CT slice. Lower abdomen.

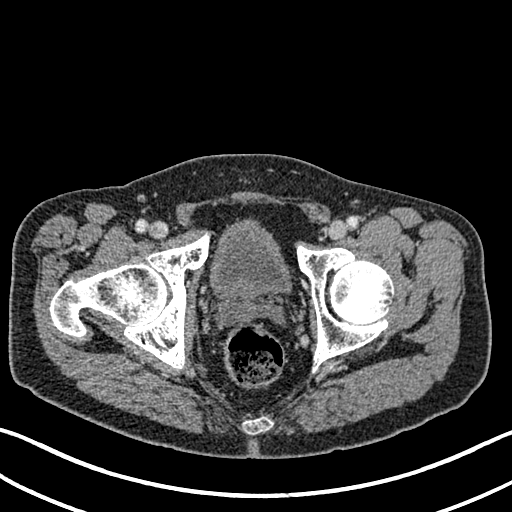 Segmented structures:
- urinary bladder: (210,228,291,302)